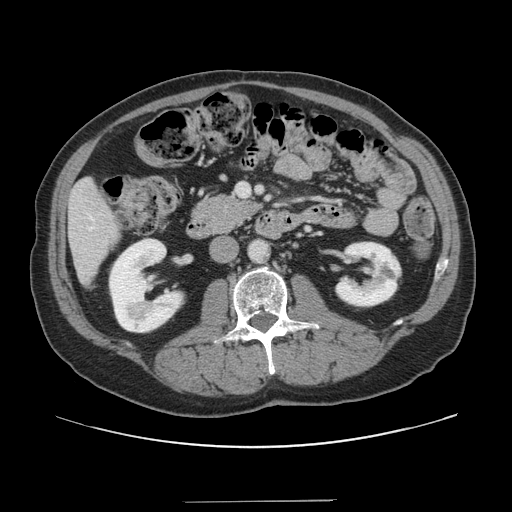

Liver, CT
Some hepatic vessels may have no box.
{
  "hepatic_vessel": [
    "[x1=237, y1=183, x2=249, y2=196]"
  ]
}